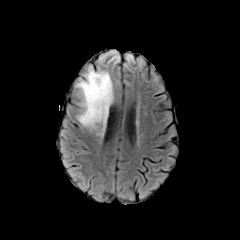
FLAIR magnetic resonance.
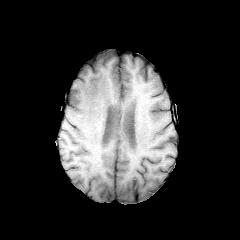
T1-weighted magnetic resonance.
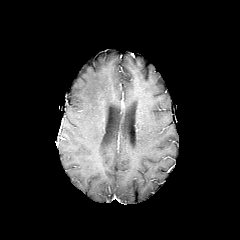
Post-contrast T1-weighted MR image.
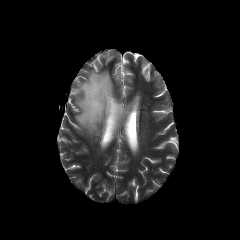
T2-weighted MR of the same slice.
240x240 | Head
The edema lies within (left=75, top=65, right=114, bottom=131).